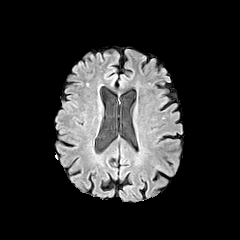
FLAIR MRI.
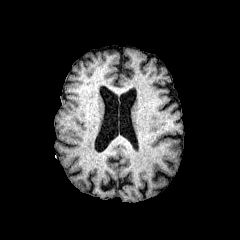
T1-weighted MR image.
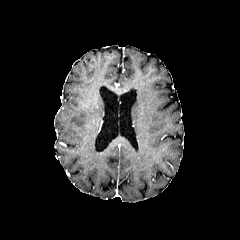
Post-contrast T1-weighted MR image of the same slice.
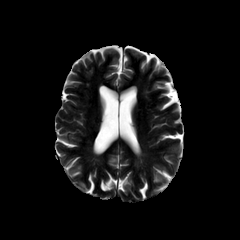
Same slice, T2-weighted MR image.
Brain, 240x240 px
Edema — 153 162 167 172.